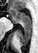
Image size 38x53 | Magnetic resonance | Hippocampus
posterior_hippocampus:
  - x1=18, y1=24, x2=32, y2=44
anterior_hippocampus:
  - x1=10, y1=9, x2=32, y2=24